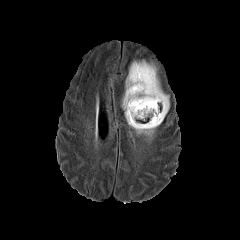
FLAIR magnetic resonance.
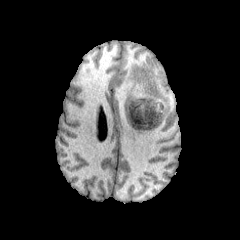
T1-weighted MR.
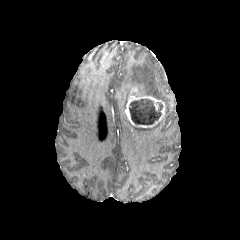
Post-contrast T1-weighted MRI.
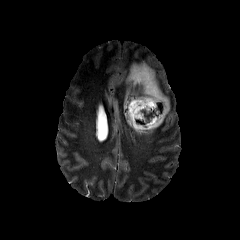
T2-weighted MR image of the same slice.
Head | Image size 240x240
Non-enhancing tumor core: region(129, 98, 163, 126).
Enhancing tumor: region(125, 87, 164, 128).
Edema: region(124, 112, 160, 139); region(123, 59, 169, 116).